Head
FLAIR MR image.
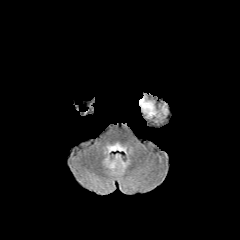
T1-weighted MRI.
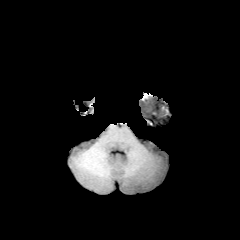
Post-contrast T1-weighted MR.
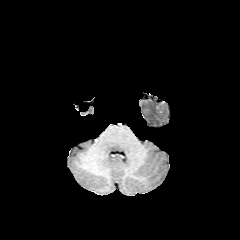
T2-weighted MRI.
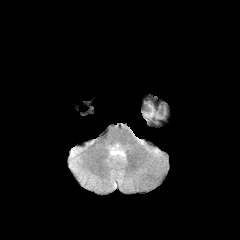
- edema: l=144, t=101, r=158, b=118